Slice 87 of 155. Brain.
FLAIR MR image.
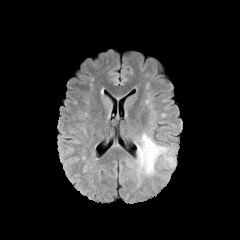
T1-weighted MRI.
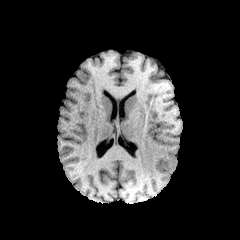
Post-contrast T1-weighted magnetic resonance.
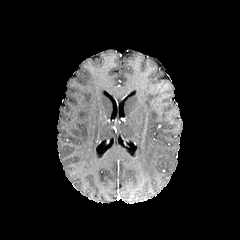
T2-weighted MR image.
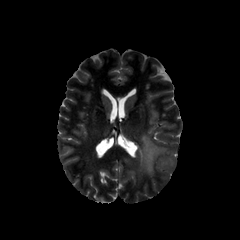
{
  "edema": [
    "box(135, 133, 166, 175)"
  ]
}